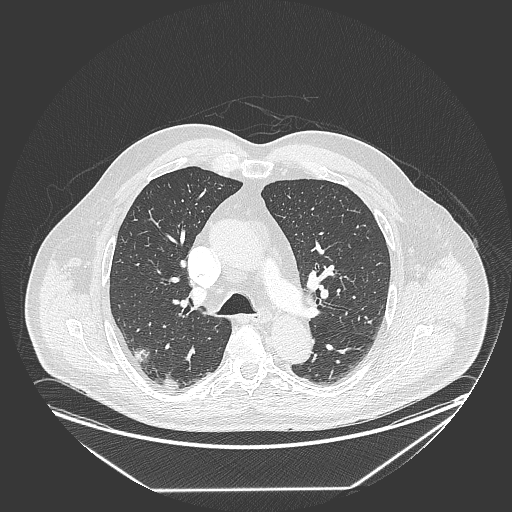 CT slice. <segmentation>
  <lung_tumor>{"x1": 133, "y1": 348, "x2": 149, "y2": 363}</lung_tumor>
</segmentation>